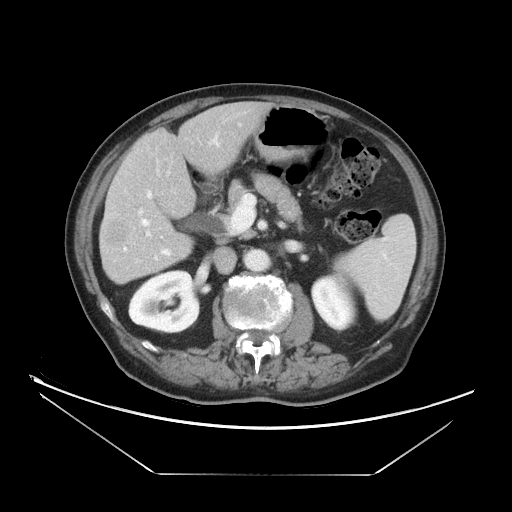
512x512 px, Computed tomography, Abdomen
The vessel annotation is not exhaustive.
Segmented structures:
- liver tumor: x1=104, y1=217, x2=130, y2=247
- hepatic vessel: x1=146, y1=191, x2=151, y2=198; x1=142, y1=220, x2=148, y2=224; x1=213, y1=136, x2=217, y2=144; x1=162, y1=250, x2=168, y2=254